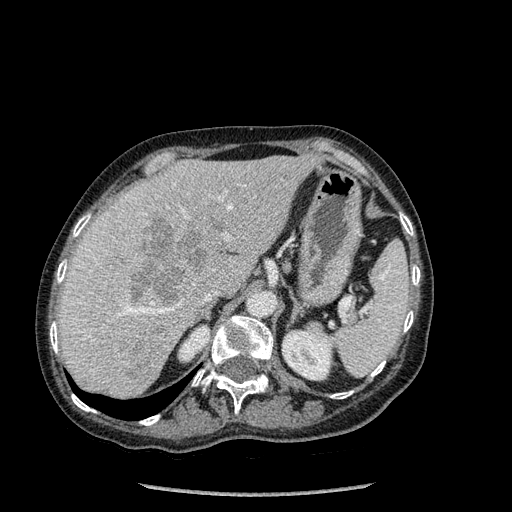 Liver | Image size 512x512 | Computed tomography

11 bone regions appear at bbox(71, 394, 96, 412); bbox(192, 315, 273, 414); bbox(411, 265, 420, 285); bbox(139, 415, 159, 425); bbox(57, 259, 67, 283); bbox(402, 311, 413, 332); bbox(73, 214, 90, 237); bbox(400, 212, 413, 235); bbox(370, 360, 385, 377); bbox(50, 321, 58, 353); bbox(330, 391, 353, 398). 6 hepatic lesion regions are located at bbox(146, 347, 157, 353); bbox(151, 326, 165, 333); bbox(130, 218, 206, 304); bbox(209, 221, 222, 231); bbox(126, 360, 154, 382); bbox(132, 346, 143, 354). The liver is bounded by bbox(59, 154, 323, 399). 2 kidney regions appear at bbox(282, 330, 334, 379); bbox(179, 326, 209, 360). The lung lies within bbox(71, 375, 190, 420).